Liver, CT scan slice

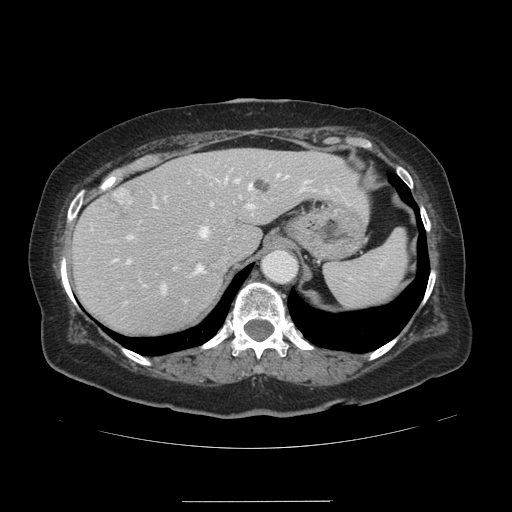 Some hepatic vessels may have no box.
The largest 15 hepatic vessel regions (of 16) are located at [152, 196, 155, 206], [234, 178, 238, 182], [285, 175, 287, 177], [224, 177, 227, 181], [246, 204, 253, 207], [276, 174, 279, 176], [299, 180, 316, 190], [113, 258, 116, 260], [127, 259, 129, 262], [210, 202, 212, 205], [199, 227, 207, 235], [323, 190, 328, 193], [248, 184, 252, 188], [160, 284, 165, 293], [127, 235, 131, 238]. 2 liver tumor regions are located at [99, 186, 133, 214], [253, 178, 270, 192].